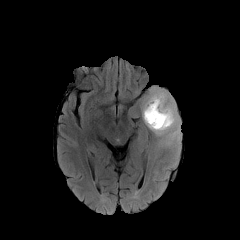
FLAIR MRI.
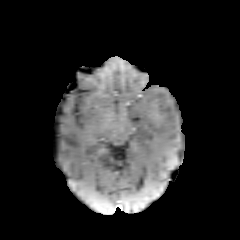
Same slice, T1-weighted MRI.
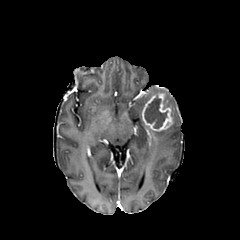
Post-contrast T1-weighted MR image.
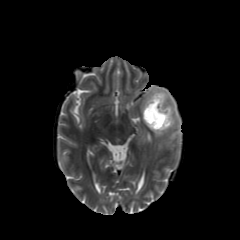
T2-weighted magnetic resonance.
240x240
Edema = 140, 85, 182, 157.
Enhancing tumor = 142, 93, 173, 131.
Non-enhancing tumor core = 145, 97, 166, 128; 164, 97, 170, 107.